Brain
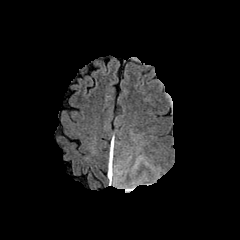
FLAIR MR.
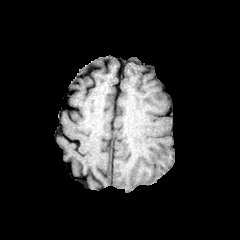
T1-weighted MRI.
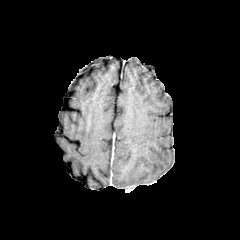
Post-contrast T1-weighted MR image of the same slice.
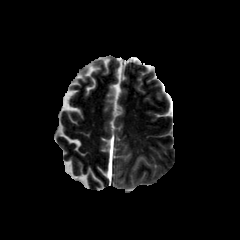
Same slice, T2-weighted magnetic resonance.
The edema is at (x1=107, y1=140, x2=114, y2=185).